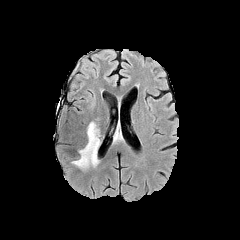
FLAIR MR.
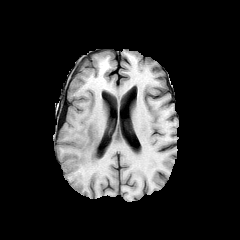
T1-weighted MRI of the same slice.
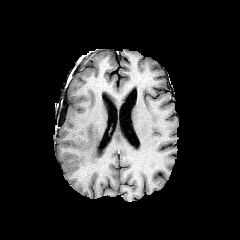
Same slice, post-contrast T1-weighted MRI.
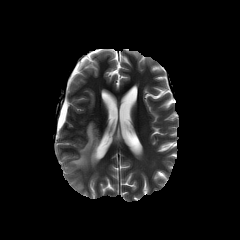
T2-weighted MRI of the same slice.
Brain
{
  "edema": [
    "rect(71, 122, 101, 170)"
  ]
}